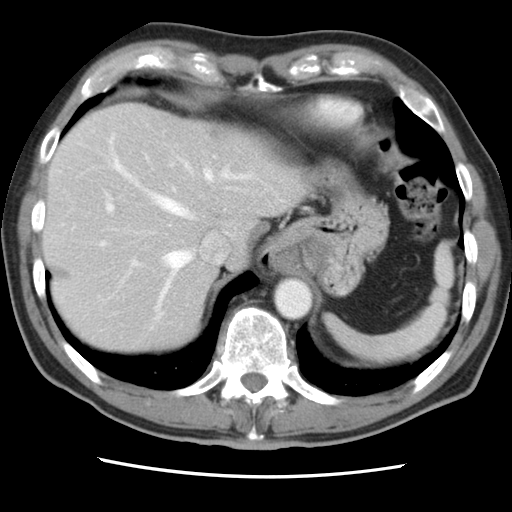 CT. 512x512 px. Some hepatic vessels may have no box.
14 hepatic vessel regions are bounded by left=165, top=251, right=191, bottom=268; left=158, top=310, right=161, bottom=316; left=205, top=169, right=211, bottom=179; left=132, top=261, right=139, bottom=265; left=154, top=196, right=188, bottom=215; left=110, top=137, right=113, bottom=141; left=222, top=168, right=247, bottom=177; left=102, top=242, right=105, bottom=244; left=186, top=163, right=189, bottom=168; left=114, top=157, right=130, bottom=177; left=107, top=200, right=113, bottom=211; left=171, top=164, right=173, bottom=165; left=173, top=188, right=175, bottom=190; left=160, top=280, right=169, bottom=301.